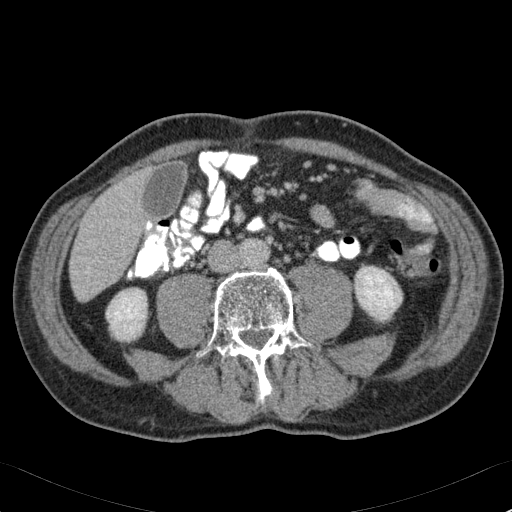

CT slice; Liver

Liver = <box>70,168,146,300</box>.
Kidney = <box>106,288,146,340</box>, <box>355,266,402,321</box>.